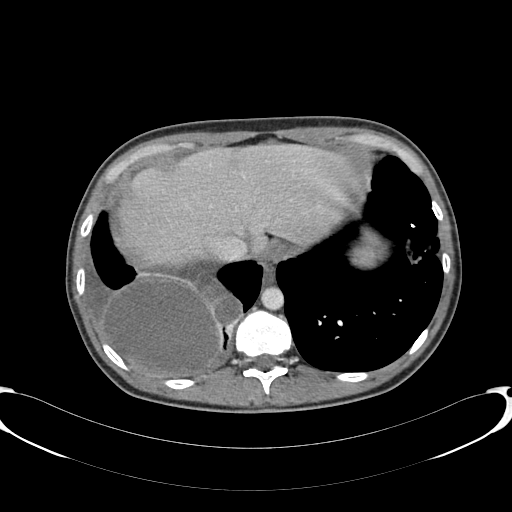
512x512 px. CT image. Liver.

<segmentation>
  <focal_liver_lesion>230, 160, 237, 168</focal_liver_lesion>
  <liver>119, 146, 365, 264</liver>
</segmentation>